FLAIR MR image.
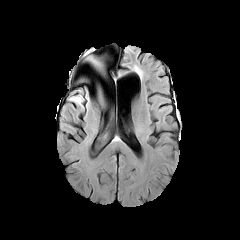
T1-weighted magnetic resonance.
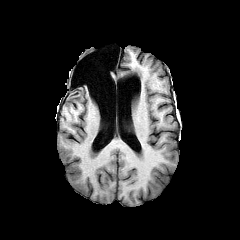
Post-contrast T1-weighted MRI.
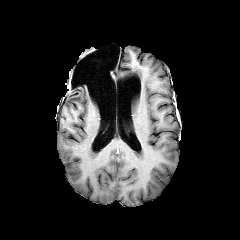
T2-weighted MR.
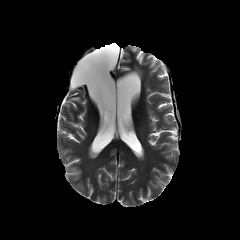
Brain
2 edema regions are located at [70,91,90,110], [86,56,99,65].